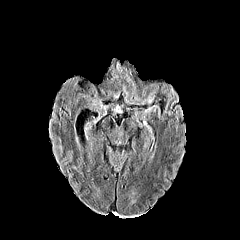
FLAIR MR image.
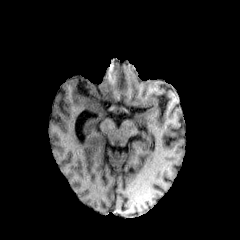
T1-weighted MR image.
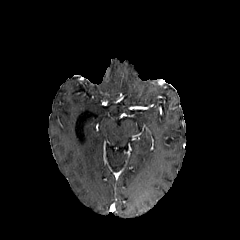
Post-contrast T1-weighted MRI.
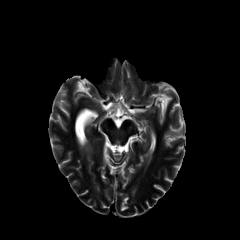
T2-weighted MRI of the same slice.
Brain.
2 edema regions are bounded by 144 104 159 118, 144 93 154 104.